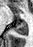

Hippocampus. 33x47. MR.

{
  "anterior_hippocampus": [
    "x1=22 y1=21 x2=25 y2=22"
  ],
  "posterior_hippocampus": [
    "x1=14 y1=23 x2=27 y2=35"
  ]
}